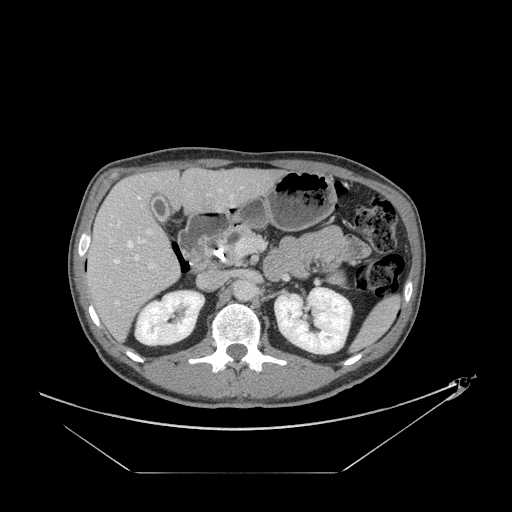 CT scan slice | 512x512

Segmented structures:
• pancreas: rect(219, 225, 255, 254)